Liver | CT slice | Slice index 317 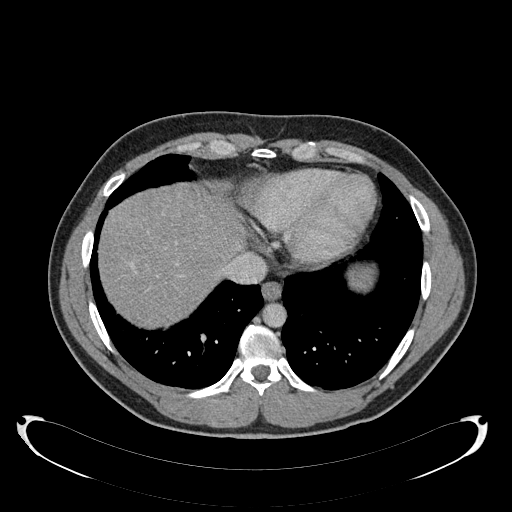
The liver lies within rect(100, 185, 245, 325).